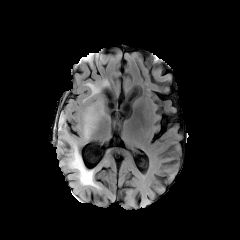
FLAIR MR.
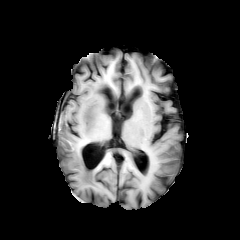
T1-weighted MR image.
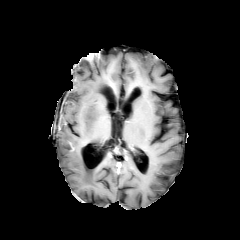
Same slice, post-contrast T1-weighted MRI.
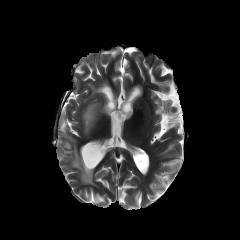
T2-weighted MR.
Head
3 edema regions appear at [57, 113, 98, 187], [86, 83, 99, 93], [84, 107, 95, 134].